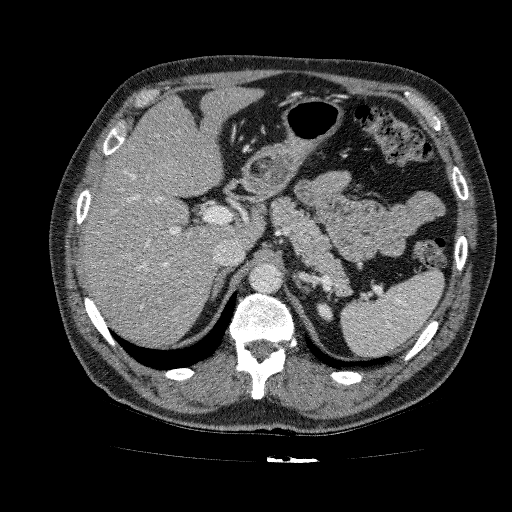
Image size 512x512, CT
kidney: box(318, 304, 332, 318) | liver: box(82, 86, 266, 346)